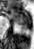
MR

The anterior hippocampus is located at <box>10,10,30,23</box>. The posterior hippocampus is located at <box>18,24,28,29</box>.